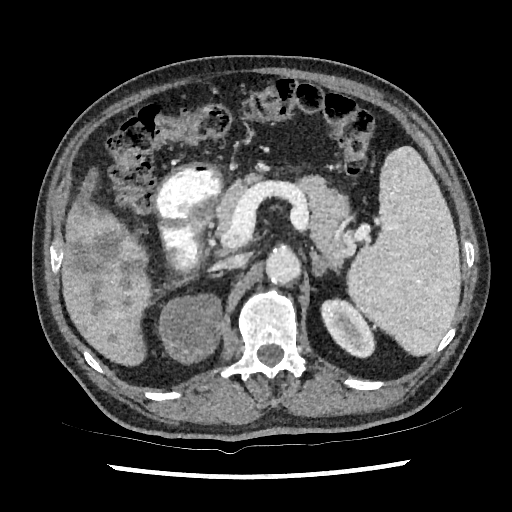

Liver, Computed tomography, 512x512 px
The kidney lies within 322:300:373:357. 3 liver regions are bounded by 66:213:121:245, 62:233:152:363, 87:187:98:207. 4 liver lesion regions appear at 66:222:73:231, 71:184:107:217, 106:332:118:344, 63:226:144:318.